FLAIR MR.
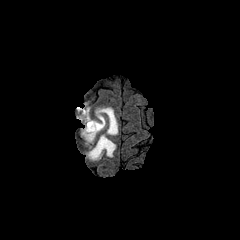
T1-weighted MR image.
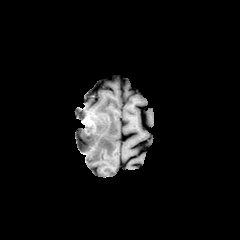
Post-contrast T1-weighted MRI.
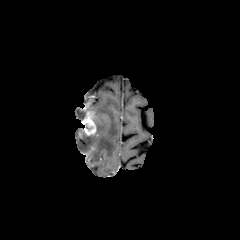
T2-weighted MR image.
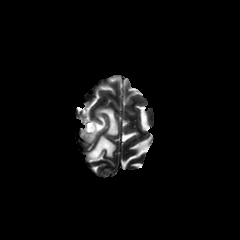
240x240 px.
The enhancing tumor lies within 82 105 95 135. The edema lies within 81 104 117 160.